Slice 40 of 155, Brain, Image width 240 mm
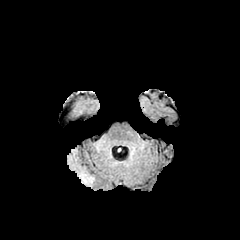
FLAIR MR image.
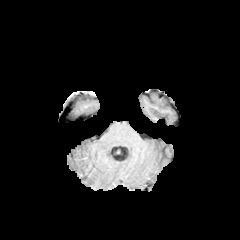
T1-weighted MR.
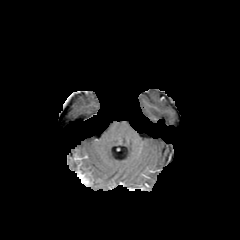
Post-contrast T1-weighted MR.
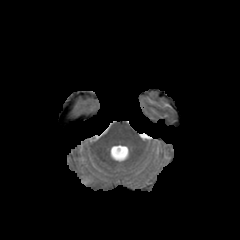
T2-weighted magnetic resonance.
The enhancing tumor is at [78,172,93,184].